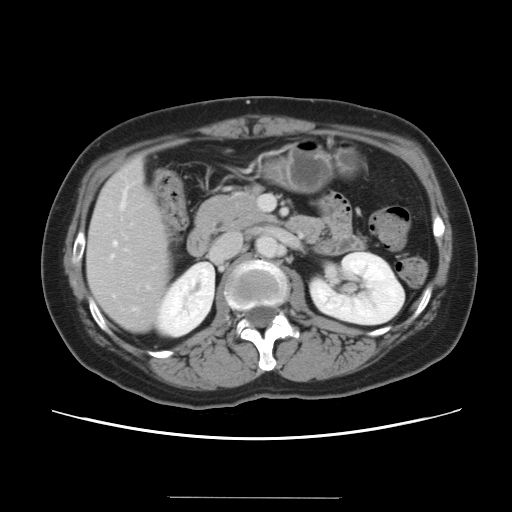
CT image | Liver | 512x512 px
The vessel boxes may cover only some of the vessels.
Segmented structures:
- hepatic vessel: 120, 184, 130, 209; 147, 287, 149, 288; 124, 249, 126, 251; 124, 236, 126, 239; 120, 175, 122, 177; 111, 255, 113, 258; 107, 214, 109, 215; 133, 308, 135, 310; 112, 295, 114, 297; 113, 242, 116, 245